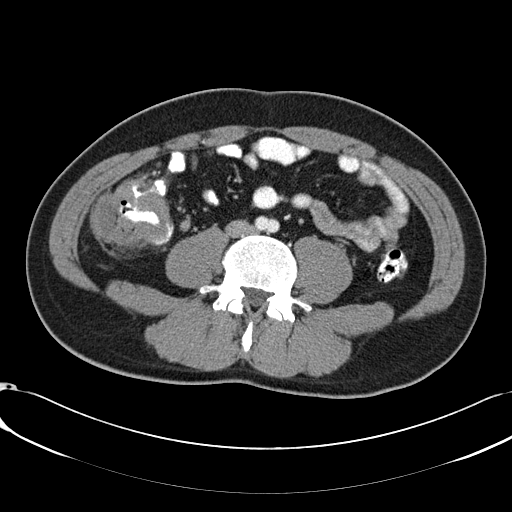 Computed tomography. Image size 512x512.
- colon tumor: 92,183,169,245